FLAIR magnetic resonance.
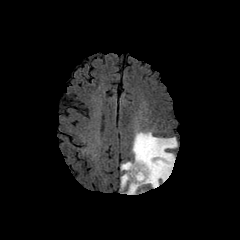
T1-weighted MR image.
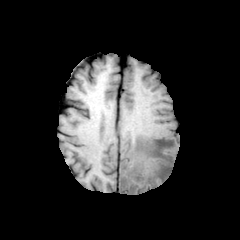
Post-contrast T1-weighted MRI.
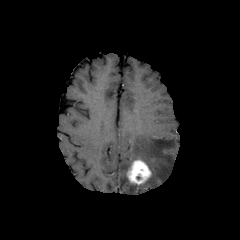
T2-weighted MRI.
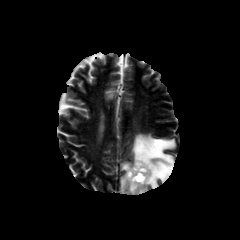
The edema is bounded by rect(120, 131, 176, 194). The enhancing tumor is at rect(125, 157, 152, 189).